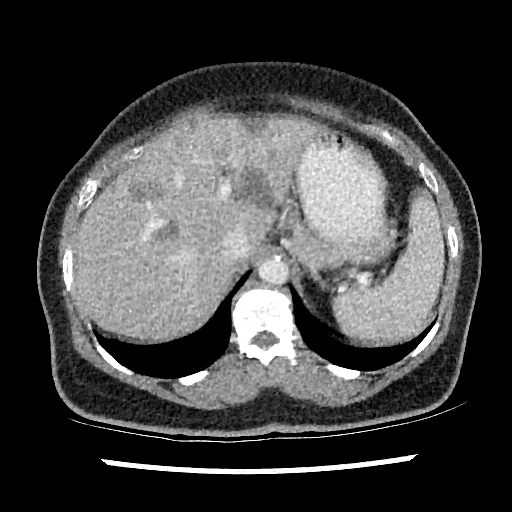

512x512 px. CT slice.
Liver lesion = [127,183,157,199], [156,222,177,242], [233,169,273,209], [238,117,264,131].
Liver = [72,116,316,338].